CT scan slice; Image size 512x512; Field of view 330x330 mm
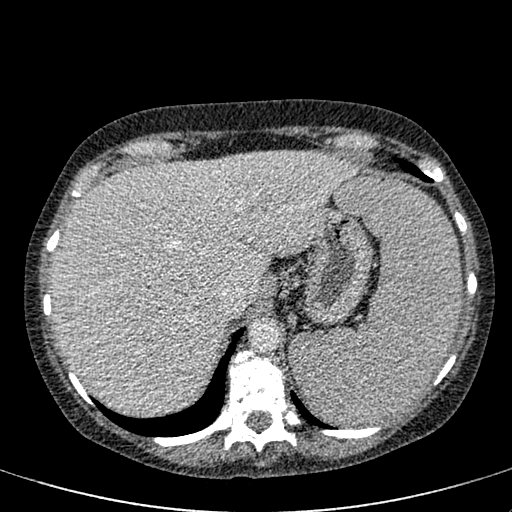 Annotated regions:
* liver: region(53, 153, 358, 413)